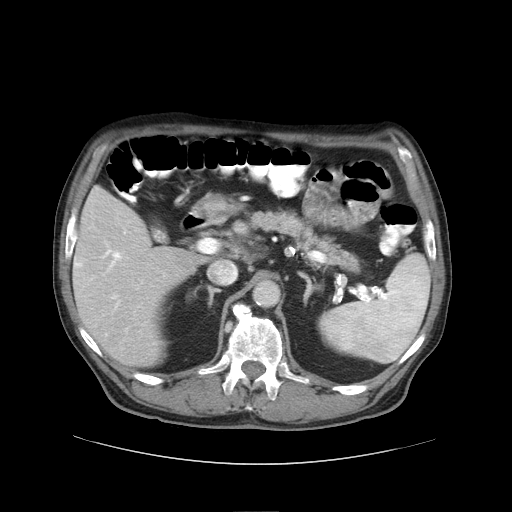
Computed tomography

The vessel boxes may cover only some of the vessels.
The hepatic vessel is at 103, 249, 122, 268.